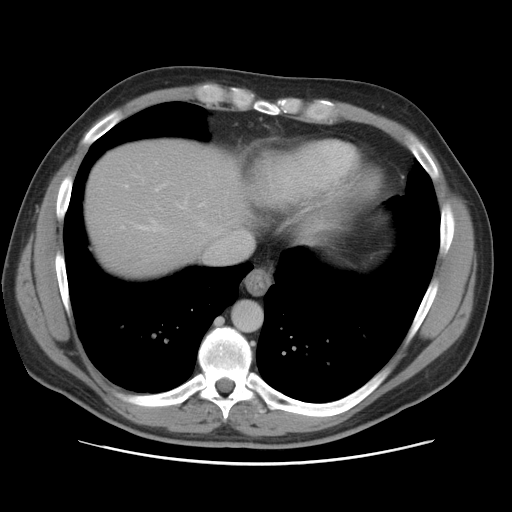

Computed tomography

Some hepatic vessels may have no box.
3 hepatic vessel regions appear at 138 223 157 230, 208 231 250 256, 202 226 222 235.